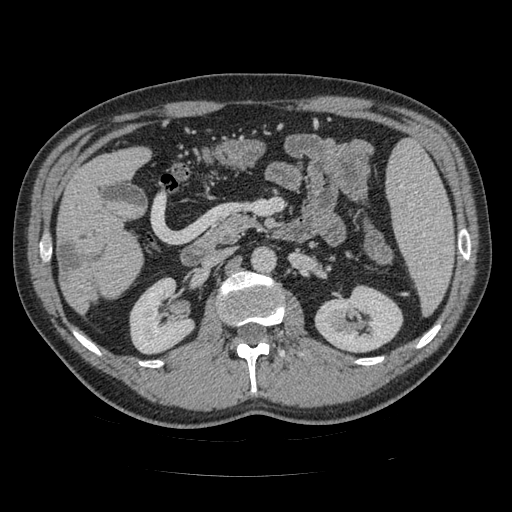 Image size 512x512. CT.
Findings:
- pancreas: bbox=[201, 214, 256, 245]